Abdomen | CT scan slice | 512x512
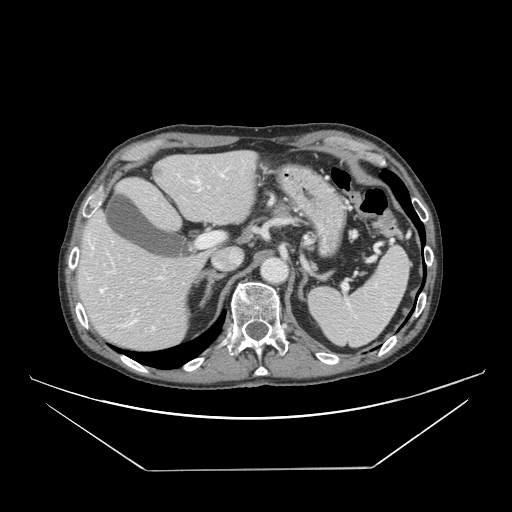 Pancreas = l=266, t=201, r=294, b=220.